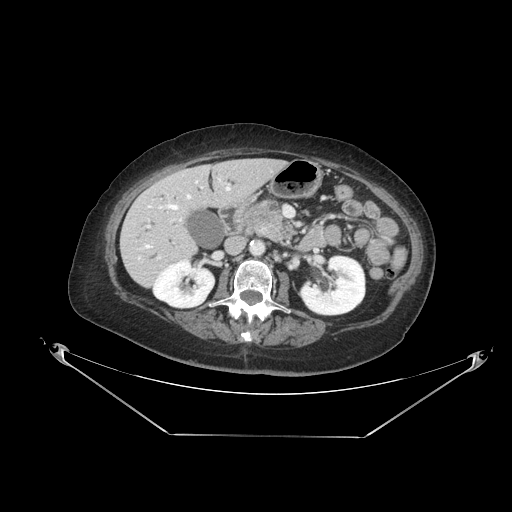 CT slice | 512x512 | Abdomen

Segmented structures:
- pancreas: rect(246, 202, 284, 241)
- pancreatic tumor: rect(249, 204, 269, 223)